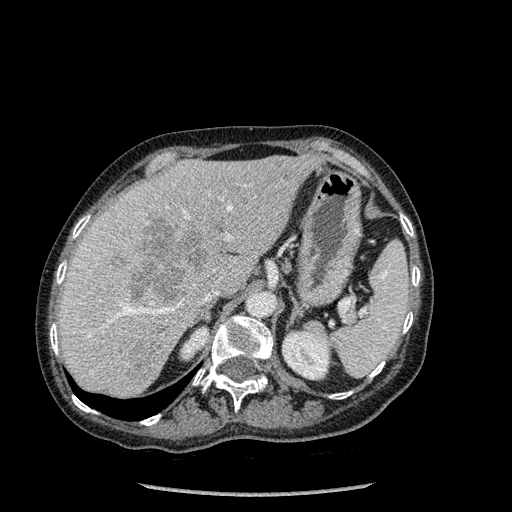

Image size 512x512; Computed tomography
Bone at 50,323,58,354; 411,266,420,286; 140,414,160,425; 400,213,413,236; 369,361,384,377; 402,312,412,333; 72,215,89,238; 56,261,67,284; 72,395,97,413; 192,315,273,411; 329,391,352,399.
Liver at 59,154,324,398.
Lung at 70,373,191,420.
Liver lesion at 126,361,155,381; 279,171,288,180; 209,218,222,231; 152,326,167,332; 131,217,206,304; 145,347,160,355; 129,348,142,354; 106,257,123,266.
Kidney at 282,330,328,379; 181,327,208,358.